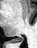

Magnetic resonance
Annotated regions:
• posterior hippocampus: (11, 37, 24, 42)